Brain. Image size 240x240.
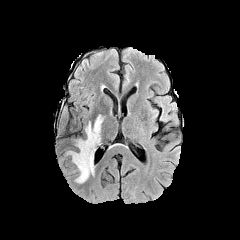
FLAIR MR image.
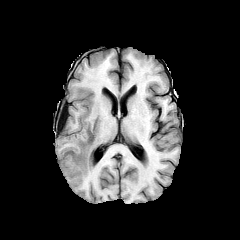
T1-weighted MR image.
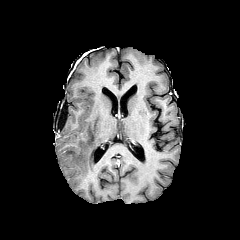
Post-contrast T1-weighted MRI.
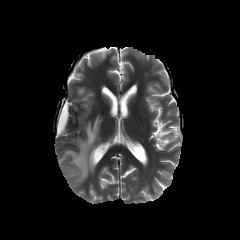
Same slice, T2-weighted MRI.
The edema is located at x1=66 y1=115 x2=103 y2=183.